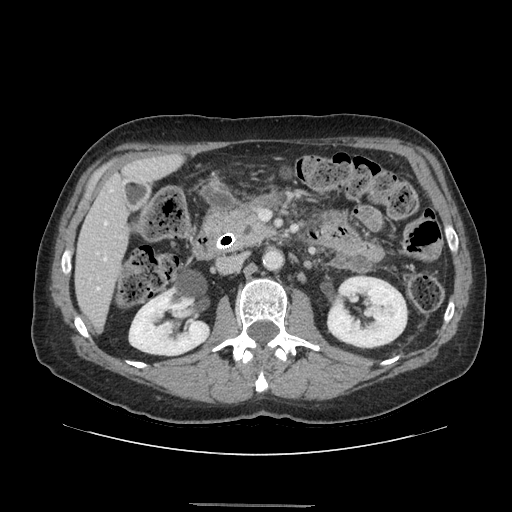 CT image.
<segmentation>
  <pancreas>(left=208, top=206, right=271, bottom=249)</pancreas>
</segmentation>